FLAIR MR.
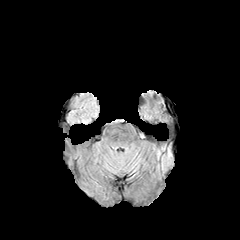
T1-weighted MRI.
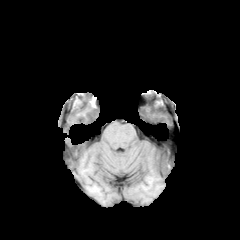
Post-contrast T1-weighted MR image.
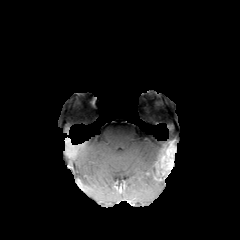
T2-weighted MR.
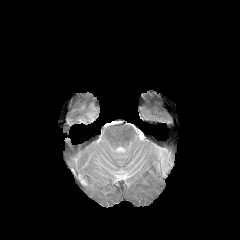
240x240.
- non-enhancing tumor core: {"x1": 153, "y1": 142, "x2": 175, "y2": 180}